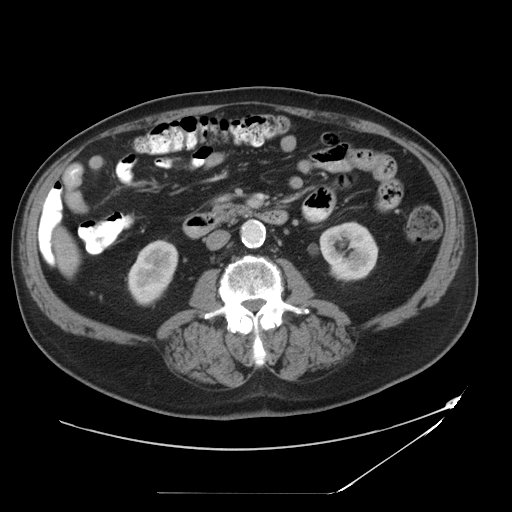 CT slice | 512x512 | Liver

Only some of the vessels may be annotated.
Hepatic vessel at rect(58, 245, 61, 246); rect(60, 257, 74, 265).